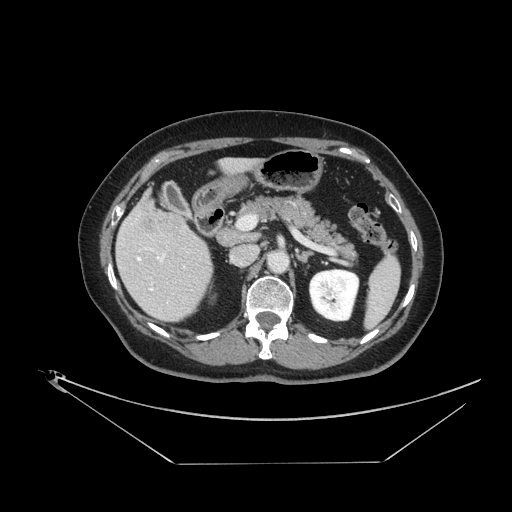 Liver; CT image
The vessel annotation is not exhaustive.
4 hepatic vessel regions are bounded by rect(149, 288, 153, 290); rect(239, 215, 255, 228); rect(157, 253, 164, 261); rect(136, 256, 140, 261). The liver tumor appears at rect(143, 211, 172, 235).